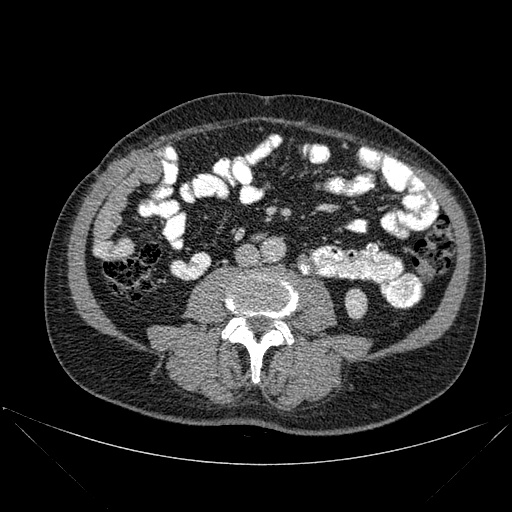
Computed tomography
Bone at (222,271,297,382).
Kidney at (346,289,366,317).